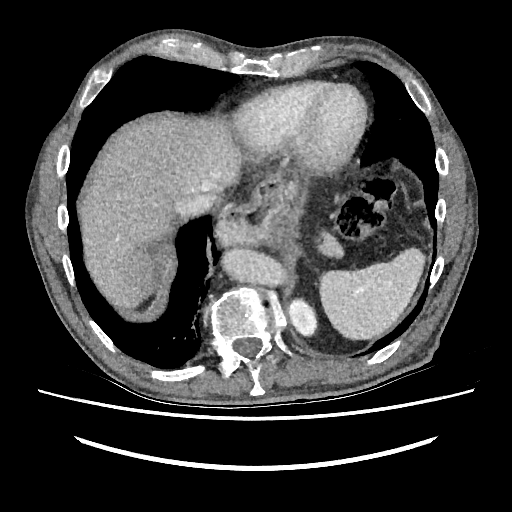
CT slice

Annotated regions:
- kidney: 289,300,315,334
- liver lesion: 123,233,170,294
- liver: 80,117,244,308